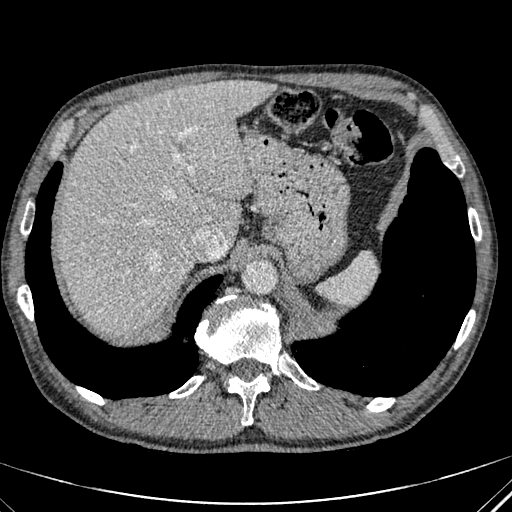
Liver | Computed tomography
Liver — 60, 79, 277, 333.